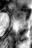 Magnetic resonance | Image size 32x48
Anterior hippocampus at bbox=[12, 6, 25, 21].